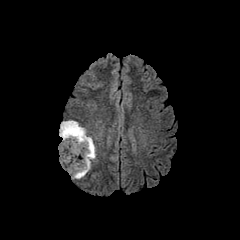
FLAIR MRI.
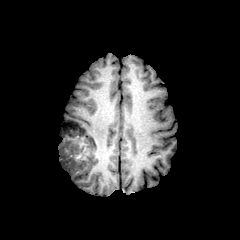
T1-weighted MRI.
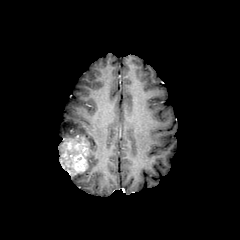
Post-contrast T1-weighted magnetic resonance.
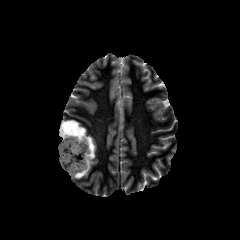
T2-weighted magnetic resonance.
Enhancing tumor at <bbox>60, 138, 86, 175</bbox>.
Edema at <bbox>60, 120, 96, 178</bbox>.
Non-enhancing tumor core at <bbox>60, 143, 78, 159</bbox>, <bbox>61, 122, 89, 169</bbox>.